Image width 240 mm. Slice index 108. Head.
FLAIR MR.
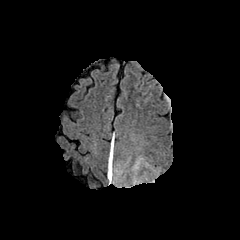
T1-weighted MR.
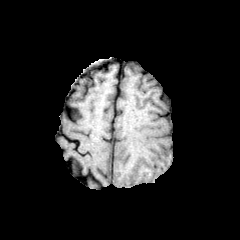
Post-contrast T1-weighted MR image.
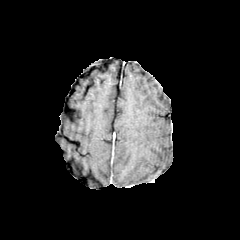
T2-weighted MR.
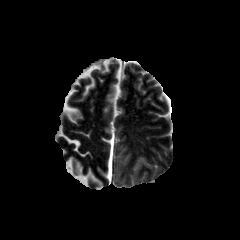
The edema lies within (x1=107, y1=140, x2=113, y2=183).